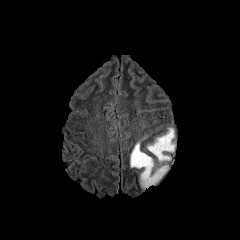
FLAIR magnetic resonance.
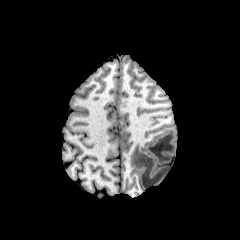
T1-weighted MR image.
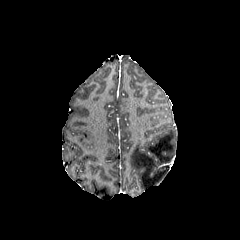
Post-contrast T1-weighted MRI of the same slice.
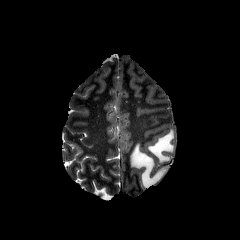
T2-weighted MR image of the same slice.
240x240 px; Brain
The non-enhancing tumor core is located at left=158, top=165, right=169, bottom=178. 2 edema regions are located at left=147, top=128, right=175, bottom=161; left=130, top=143, right=159, bottom=188.